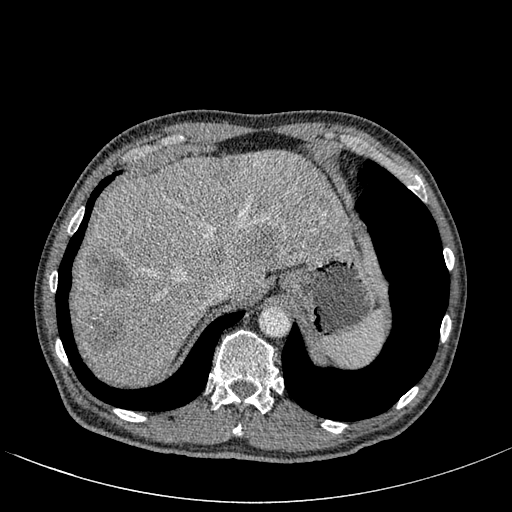
CT scan slice; Image size 512x512
<segmentation>
  <liver>x1=73 y1=149 x2=353 y2=384</liver>
  <focal_liver_lesion>x1=252 y1=229 x2=281 y2=261, x1=317 y1=195 x2=328 y2=208, x1=88 y1=247 x2=129 y2=295, x1=291 y1=212 x2=302 y2=222, x1=210 y1=160 x2=231 y2=181, x1=80 y1=308 x2=125 y2=352</focal_liver_lesion>
</segmentation>